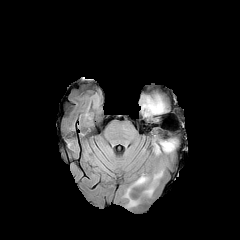
FLAIR MRI.
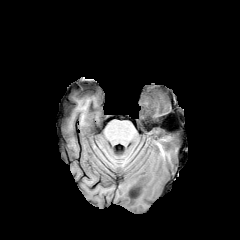
T1-weighted MR image.
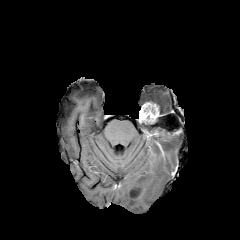
Post-contrast T1-weighted magnetic resonance of the same slice.
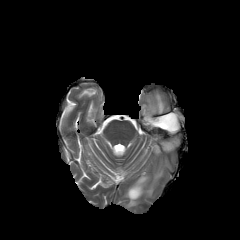
T2-weighted MR image.
Edema — bbox(125, 173, 148, 197); bbox(153, 170, 163, 182); bbox(150, 139, 176, 159); bbox(140, 96, 165, 122).
Enhancing tumor — bbox(144, 104, 158, 117).